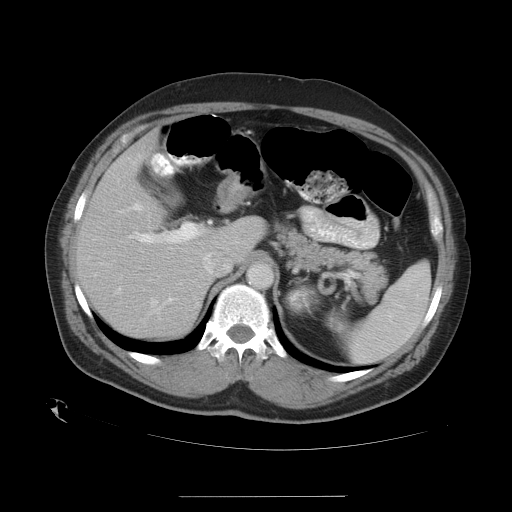 CT slice

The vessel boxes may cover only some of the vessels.
9 hepatic vessel regions are bounded by 191, 235, 196, 237; 115, 287, 120, 294; 150, 279, 151, 280; 178, 282, 181, 284; 204, 256, 207, 259; 128, 203, 142, 210; 118, 211, 121, 212; 152, 155, 172, 173; 129, 230, 187, 242.